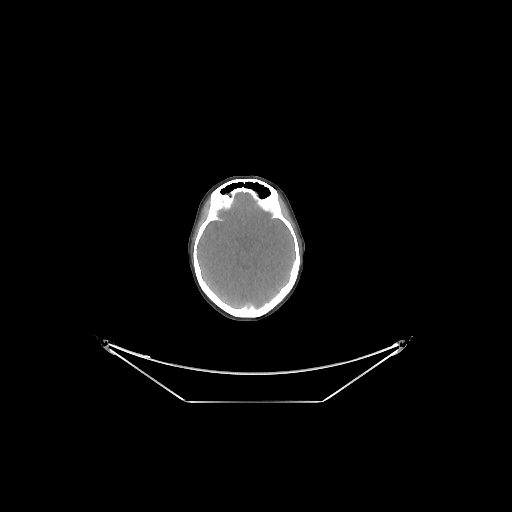

Computed tomography
Brain at bbox=[197, 191, 295, 309].